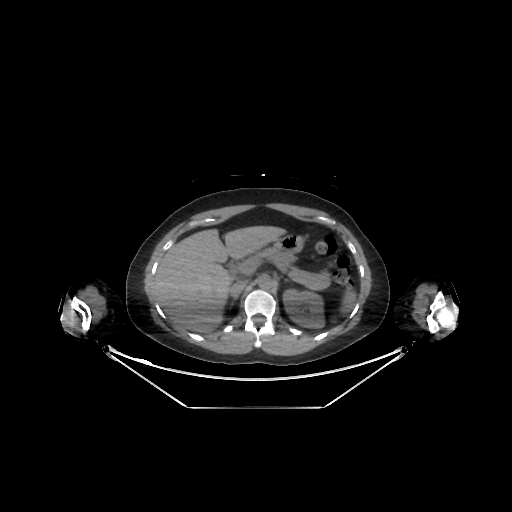
CT scan slice

Kidney = bbox(282, 288, 324, 329).
Liver = bbox(150, 226, 285, 336).